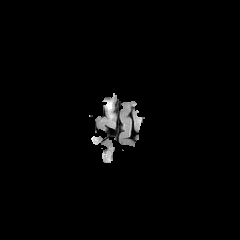
FLAIR MR image.
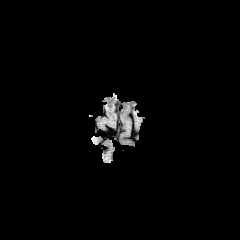
T1-weighted MR image.
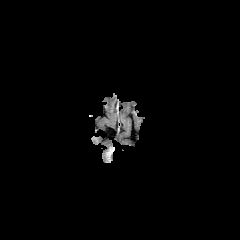
Same slice, post-contrast T1-weighted magnetic resonance.
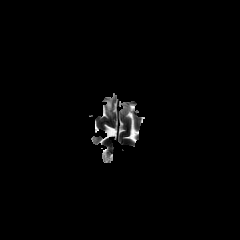
T2-weighted MR image of the same slice.
Head, Image size 240x240
{"non-enhancing_tumor_core": ["l=106, t=104, r=113, b=117"]}